FLAIR MRI.
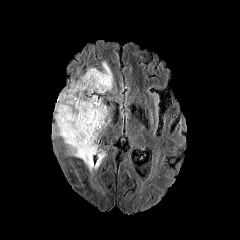
T1-weighted MR image.
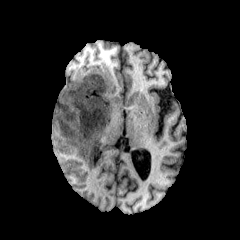
Post-contrast T1-weighted MRI.
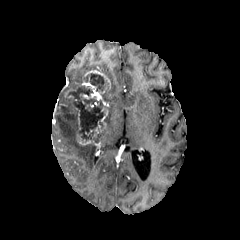
T2-weighted MR image.
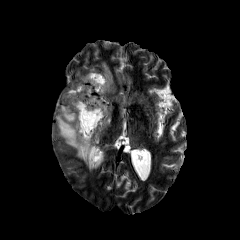
Image size 240x240
5 enhancing tumor regions are located at 92 125 102 138, 76 134 94 144, 81 82 105 100, 101 102 107 128, 85 70 111 90. The non-enhancing tumor core is located at 57 72 108 144. 3 edema regions appear at 52 110 107 171, 73 68 95 80, 102 62 113 90.